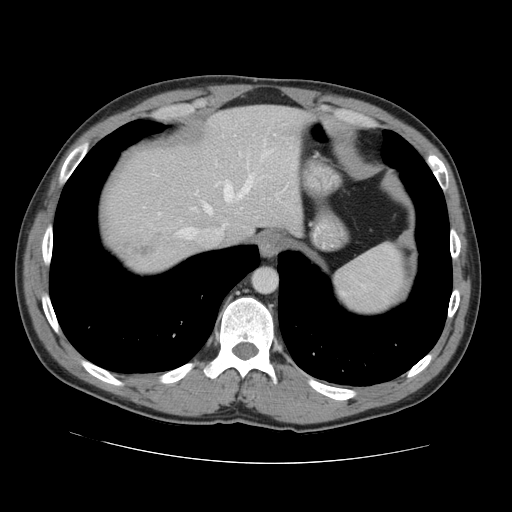
Liver. Computed tomography.

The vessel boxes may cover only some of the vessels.
The liver tumor is at <bbox>127, 243, 150, 258</bbox>. 14 hepatic vessel regions appear at <bbox>158, 213, 160, 214</bbox>, <bbox>239, 153, 240, 155</bbox>, <bbox>273, 134, 275, 135</bbox>, <bbox>276, 193, 278, 196</bbox>, <bbox>195, 191, 197, 194</bbox>, <bbox>284, 186, 286, 188</bbox>, <bbox>223, 222, 228, 225</bbox>, <bbox>191, 207, 195, 209</bbox>, <bbox>263, 139, 265, 144</bbox>, <bbox>204, 204, 211, 213</bbox>, <bbox>265, 149, 273, 153</bbox>, <bbox>177, 229, 184, 235</bbox>, <bbox>152, 173, 156, 175</bbox>, <bbox>215, 173, 252, 201</bbox>.